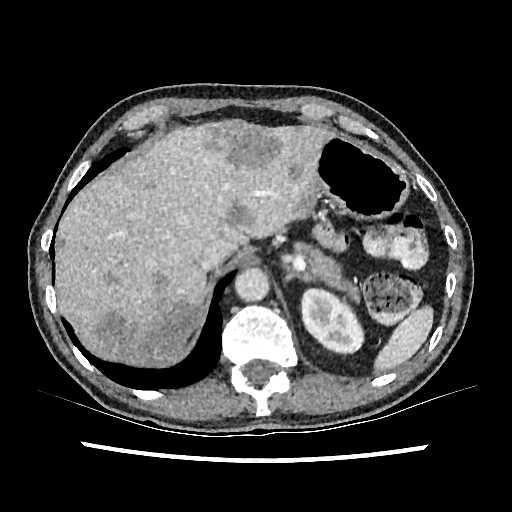 CT scan slice | 512x512 px

8 focal liver lesion regions are bounded by <bbox>93, 275, 201, 364</bbox>, <bbox>143, 181, 156, 189</bbox>, <bbox>225, 202, 254, 227</bbox>, <bbox>203, 121, 279, 168</bbox>, <bbox>103, 271, 119, 285</bbox>, <bbox>288, 163, 303, 180</bbox>, <bbox>297, 178, 312, 210</bbox>, <bbox>58, 238, 65, 248</bbox>. The kidney is located at <bbox>302, 289, 362, 352</bbox>. The liver is bounded by <bbox>58, 125, 334, 364</bbox>.